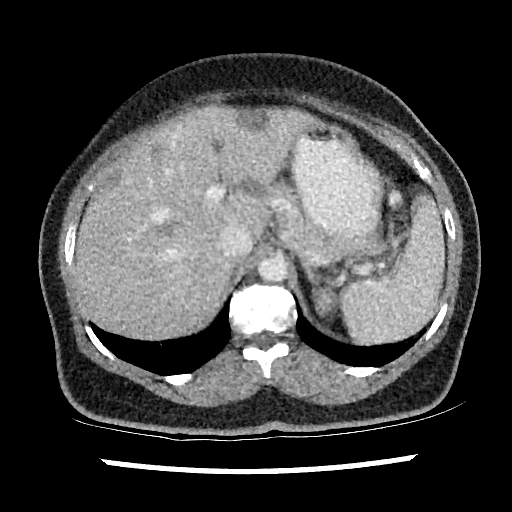

Liver | Image size 512x512 | CT
Hepatic lesion: bounding box (105,172,119,186), (159,217,177,234), (240,110,268,130), (152,148,160,155), (240,175,266,194).
Liver: bounding box (71,108,319,338).